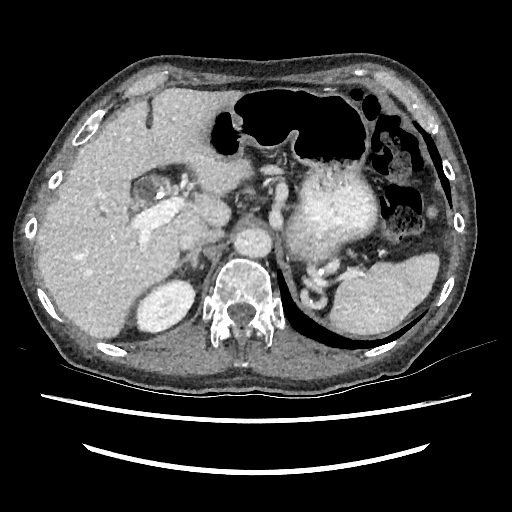 CT scan slice. Liver. Kidney = box(137, 281, 194, 331).
Liver = box(37, 89, 242, 336).